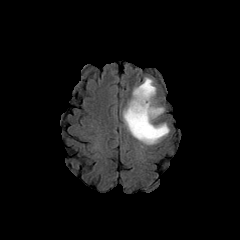
FLAIR magnetic resonance.
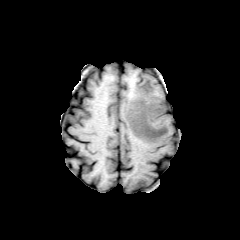
T1-weighted MR image.
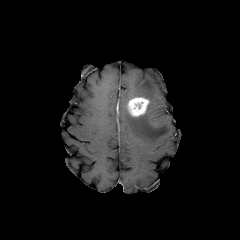
Post-contrast T1-weighted MR image.
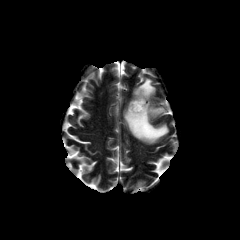
T2-weighted MR image.
Brain.
edema:
  - (x1=123, y1=77, x2=169, y2=144)
enhancing_tumor:
  - (x1=127, y1=96, x2=150, y2=117)